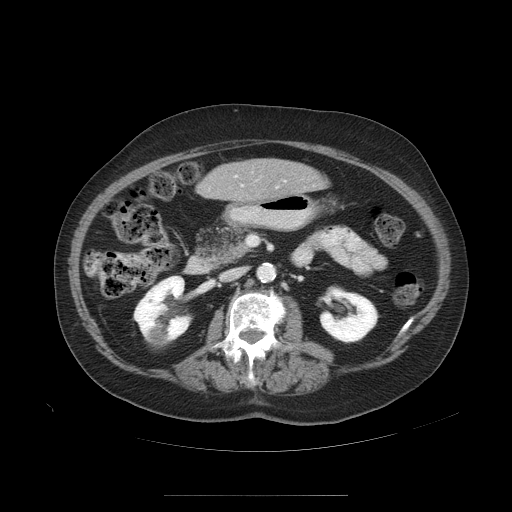 Image size 512x512, CT scan slice, Abdomen
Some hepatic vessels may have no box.
Hepatic vessel = [283,180,284,181].